Abdomen. Field of view 398x398 mm. Slice 41/91. CT scan slice.
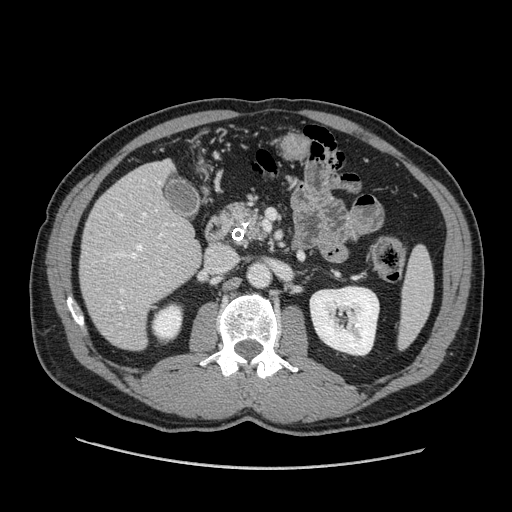

The pancreas is bounded by [226,202,266,248].